Head, Slice 49 of 155
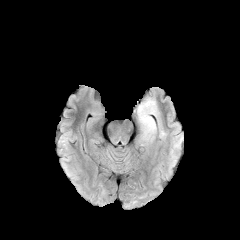
FLAIR MRI.
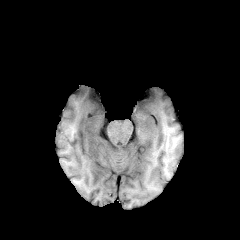
T1-weighted MR image.
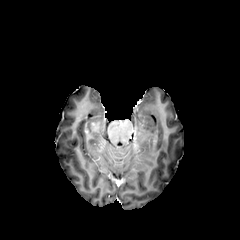
Post-contrast T1-weighted magnetic resonance.
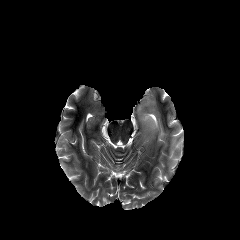
Same slice, T2-weighted MR image.
Edema — [136,97,166,142].